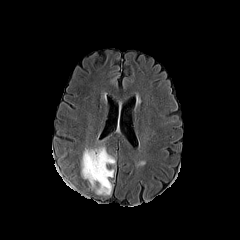
FLAIR MRI.
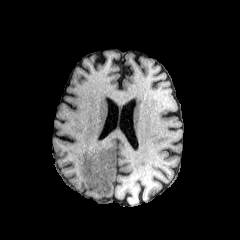
Same slice, T1-weighted MR image.
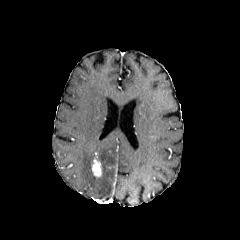
Post-contrast T1-weighted MR image.
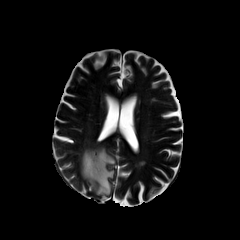
T2-weighted MRI.
Head; 240x240 px
Findings:
- edema: rect(81, 147, 115, 196)
- enhancing tumor: rect(91, 159, 102, 177)